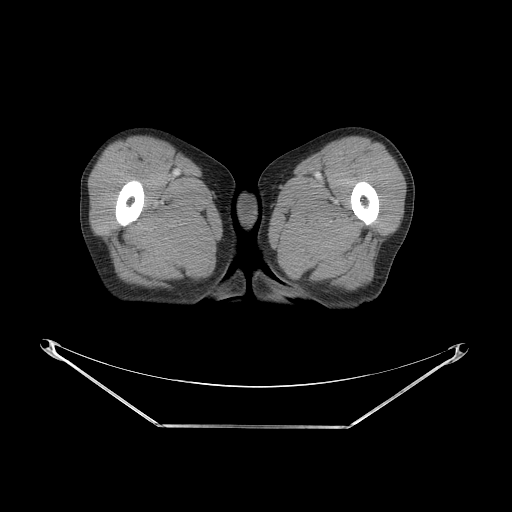
Computed tomography
Bone — 116, 180, 143, 225; 351, 182, 378, 224.